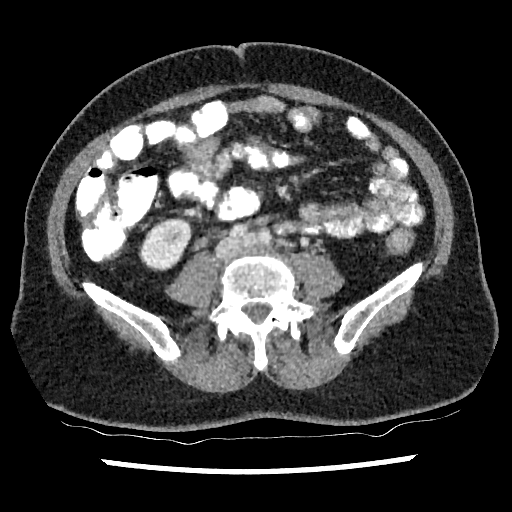

CT scan slice
The kidney appears at x1=142, y1=220, x2=189, y2=268.